Slice 106/155
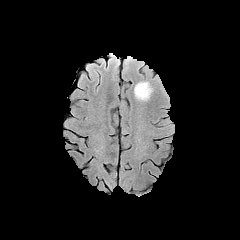
FLAIR MR.
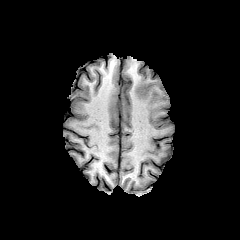
T1-weighted MRI.
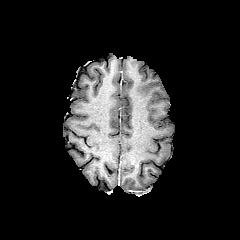
Post-contrast T1-weighted MRI of the same slice.
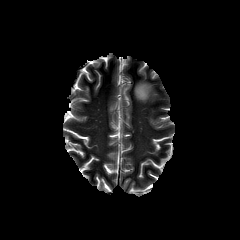
T2-weighted MR.
The edema appears at (134, 81, 153, 100).